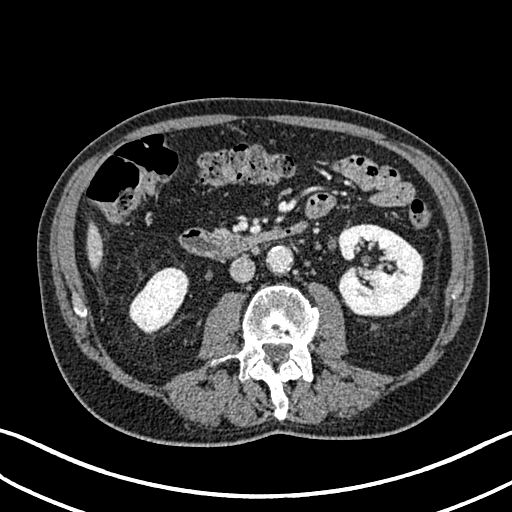 512x512, CT image

Liver at (left=88, top=226, right=102, bottom=266).
Kidney at (left=339, top=225, right=422, bottom=315), (left=130, top=268, right=187, bottom=331).